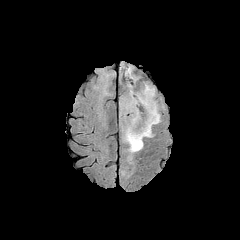
FLAIR MR.
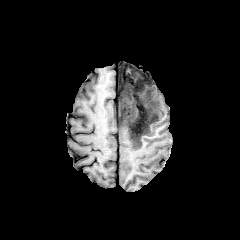
T1-weighted MR image of the same slice.
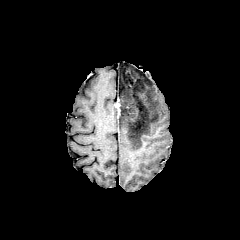
Post-contrast T1-weighted MRI of the same slice.
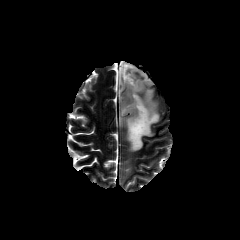
T2-weighted MR.
Image size 240x240.
Findings:
* non-enhancing tumor core: box(121, 68, 136, 85); box(119, 84, 157, 142)
* edema: box(124, 152, 131, 163); box(124, 66, 161, 136); box(119, 114, 148, 151)